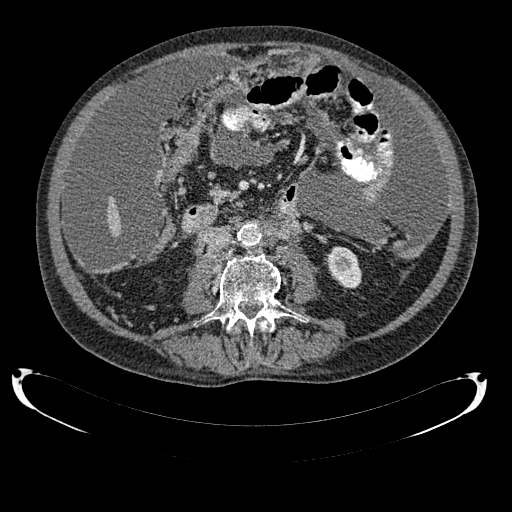

CT slice. Image size 512x512. Liver. Kidney: (328, 247, 361, 287).
Liver: (107, 196, 120, 236).